512x512 px, CT image 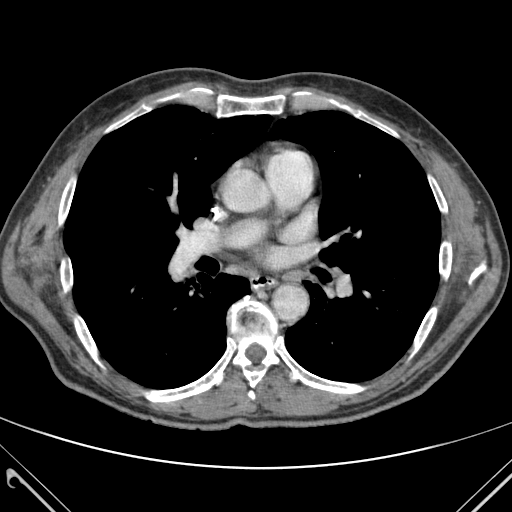 lung: 63,105,440,388 | bone: 412,308,436,354; 146,296,363,401; 106,105,150,131; 75,316,100,364; 439,242,451,278; 191,88,310,116; 328,100,397,135; 469,264,485,282; 58,179,75,227; 429,176,447,211; 61,260,72,291